CT scan slice
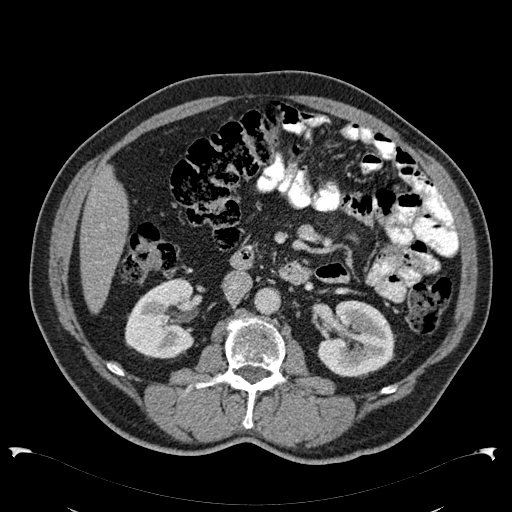
Annotated regions:
- kidney: x1=318 y1=301 x2=394 y2=376, x1=125 y1=278 x2=201 y2=358
- liver: x1=80 y1=167 x2=128 y2=311